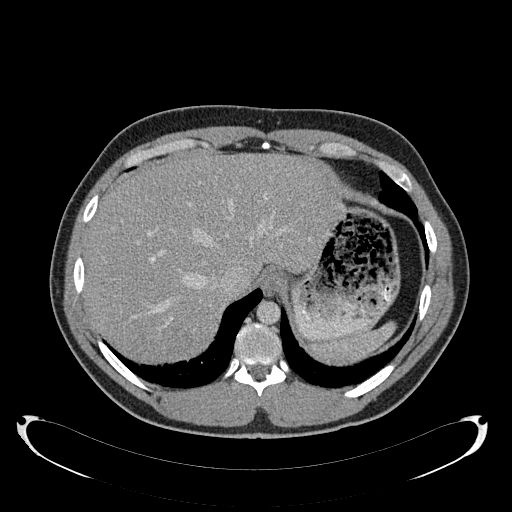
512x512 px, Computed tomography

liver: [82, 154, 340, 360]